FLAIR MR.
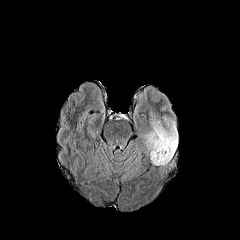
T1-weighted MRI.
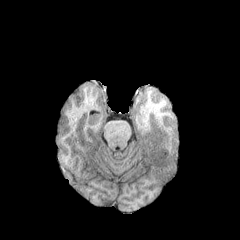
Post-contrast T1-weighted MRI.
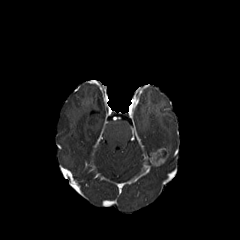
T2-weighted MR image.
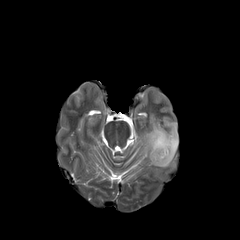
Enhancing tumor: bounding box (left=149, top=147, right=169, bottom=166).
Edema: bounding box (left=140, top=119, right=177, bottom=166).